CT | Abdomen | Slice index 82

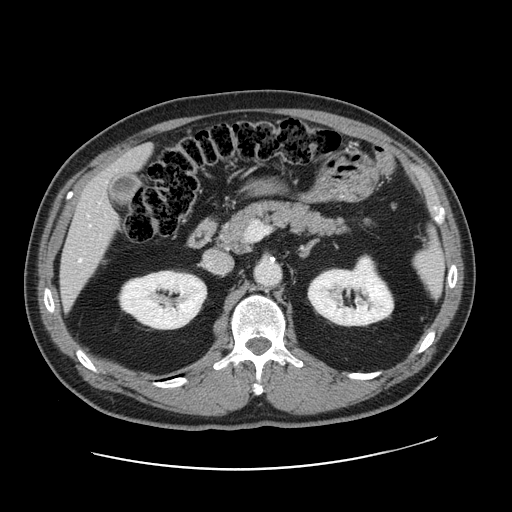 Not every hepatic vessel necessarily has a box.
<segmentation>
  <hepatic_vessel>x1=113, y1=212, x2=117, y2=221; x1=142, y1=144, x2=150, y2=149; x1=89, y1=224, x2=90, y2=226; x1=66, y1=301, x2=70, y2=303; x1=78, y1=258, x2=81, y2=261; x1=105, y1=181, x2=107, y2=182</hepatic_vessel>
</segmentation>